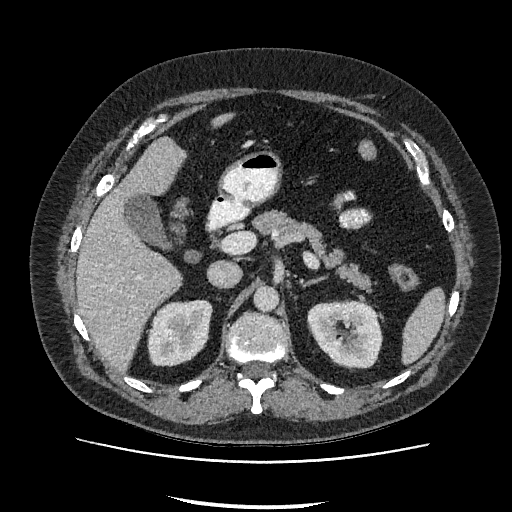 Computed tomography

<segmentation>
  <liver><bbox>77, 137, 185, 372</bbox>, <bbox>213, 113, 231, 126</bbox></liver>
  <kidney><bbox>149, 301, 210, 364</bbox>, <bbox>308, 302, 380, 367</bbox></kidney>
</segmentation>